MR image | Slice 77 of 110 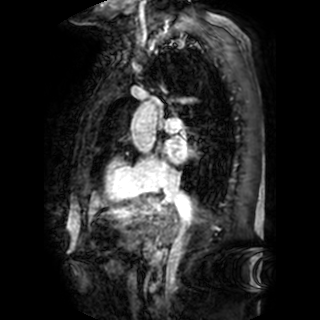
The left atrium is located at rect(165, 136, 192, 163).